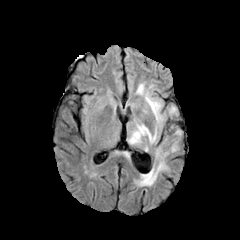
FLAIR MR.
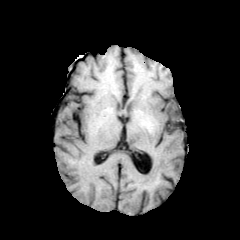
T1-weighted MR.
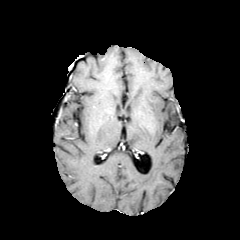
Same slice, post-contrast T1-weighted MR image.
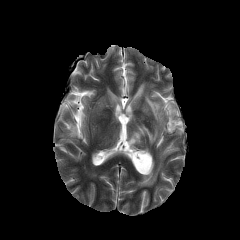
T2-weighted MR image.
<segmentation>
  <edema>{"x1": 173, "y1": 126, "x2": 181, "y2": 136}, {"x1": 126, "y1": 83, "x2": 178, "y2": 151}, {"x1": 134, "y1": 143, "x2": 177, "y2": 186}</edema>
</segmentation>